CT image. 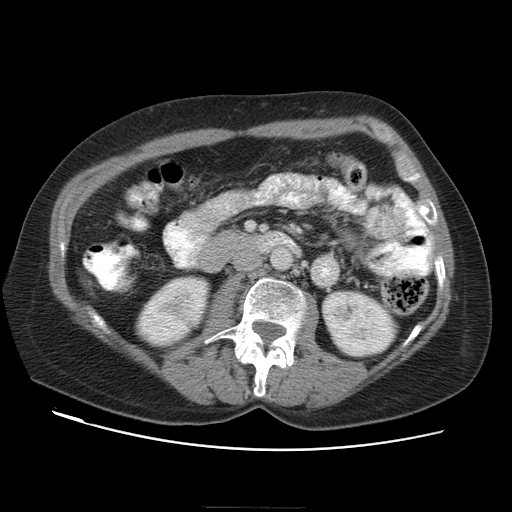
{
  "pancreas": [
    "194:227:254:271"
  ]
}